FLAIR MR.
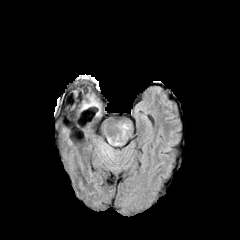
T1-weighted magnetic resonance.
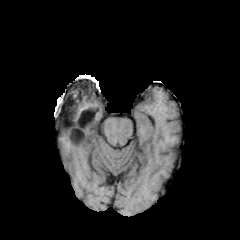
Post-contrast T1-weighted magnetic resonance.
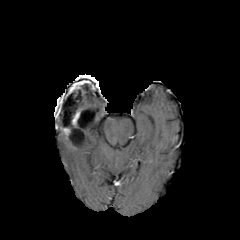
T2-weighted MR.
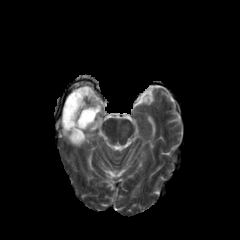
Edema at box=[78, 90, 99, 112].